Abdomen; CT

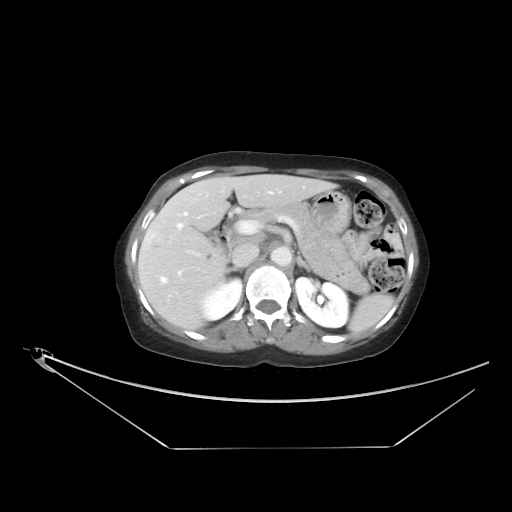
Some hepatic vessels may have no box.
The liver tumor appears at (left=148, top=235, right=165, bottom=252).